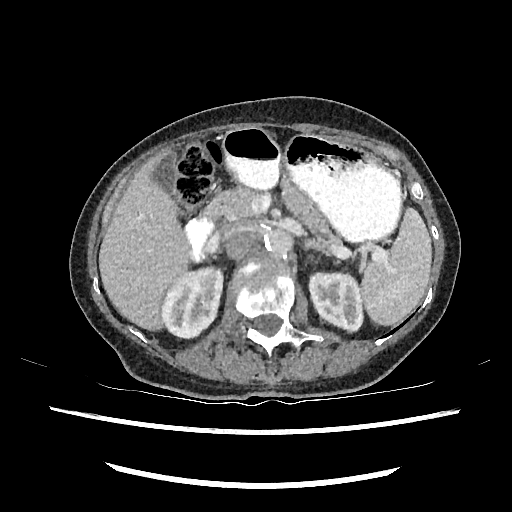
CT image

Kidney: bounding box rect(310, 274, 362, 329); rect(162, 270, 222, 337).
Liver: bounding box rect(99, 161, 188, 329).